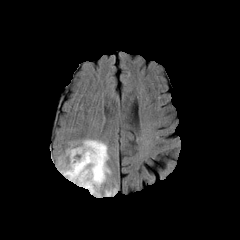
FLAIR magnetic resonance.
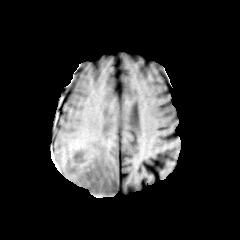
T1-weighted MR of the same slice.
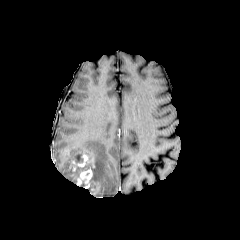
Same slice, post-contrast T1-weighted MR image.
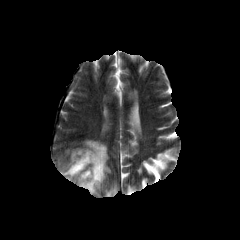
T2-weighted MR.
Brain
{
  "edema": [
    "rect(62, 139, 115, 195)"
  ],
  "enhancing_tumor": [
    "rect(72, 154, 88, 171)",
    "rect(76, 168, 92, 188)"
  ]
}